CT. 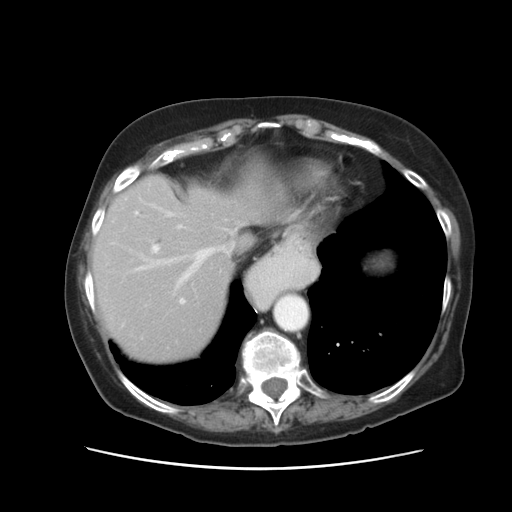
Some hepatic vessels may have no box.
Findings:
* hepatic vessel: {"x1": 138, "y1": 198, "x2": 141, "y2": 201}, {"x1": 172, "y1": 224, "x2": 242, "y2": 295}, {"x1": 145, "y1": 204, "x2": 177, "y2": 216}, {"x1": 176, "y1": 225, "x2": 183, "y2": 229}, {"x1": 150, "y1": 242, "x2": 158, "y2": 252}, {"x1": 134, "y1": 212, "x2": 137, "y2": 215}, {"x1": 130, "y1": 254, "x2": 181, "y2": 272}, {"x1": 179, "y1": 299, "x2": 183, "y2": 303}